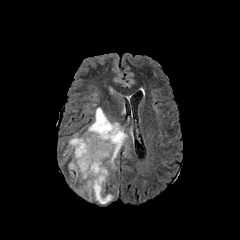
FLAIR MR.
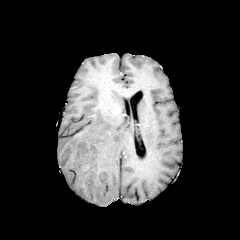
T1-weighted MR.
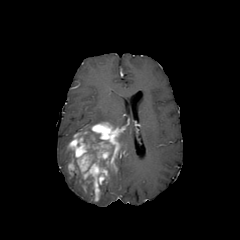
Same slice, post-contrast T1-weighted MR image.
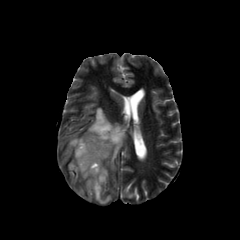
T2-weighted magnetic resonance.
<segmentation>
  <edema>bbox(63, 137, 72, 155); bbox(119, 132, 128, 151); bbox(88, 107, 121, 128); bbox(98, 183, 114, 204); bbox(78, 181, 94, 200)</edema>
  <enhancing_tumor>bbox(68, 159, 74, 170); bbox(68, 122, 123, 201)</enhancing_tumor>
  <non-enhancing_tumor_core>bbox(83, 129, 103, 163); bbox(86, 175, 93, 187); bbox(69, 151, 82, 182); bbox(100, 159, 110, 173)</non-enhancing_tumor_core>
</segmentation>